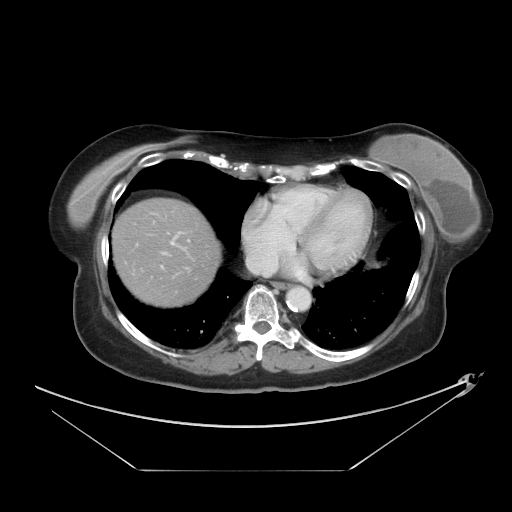
Computed tomography, Liver
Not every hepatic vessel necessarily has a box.
2 hepatic vessel regions are bounded by {"x1": 248, "y1": 248, "x2": 266, "y2": 274}, {"x1": 170, "y1": 240, "x2": 173, "y2": 244}.